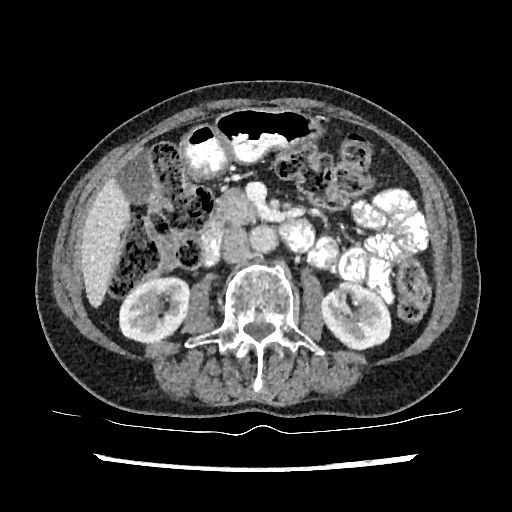
CT scan slice

Liver: bounding box <box>81,181,129,305</box>.
Kidney: bounding box <box>120,279,188,343</box>, <box>322,285,390,348</box>.